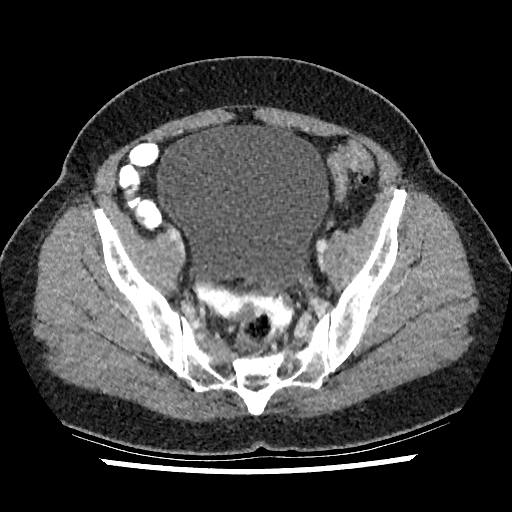 Computed tomography

Annotated regions:
* urinary bladder: 156,123,328,292